FLAIR MR.
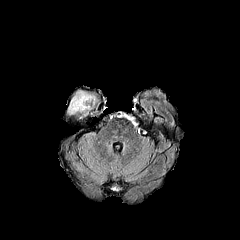
T1-weighted MR image.
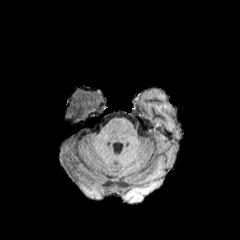
Post-contrast T1-weighted magnetic resonance.
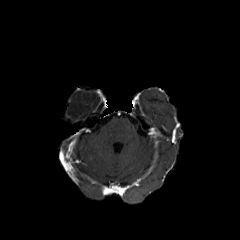
T2-weighted MR image.
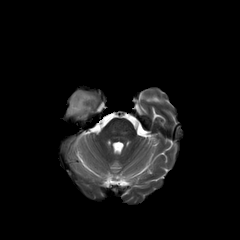
{"edema": ["box(67, 90, 100, 119)"]}